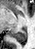 MRI slice; Medial temporal lobe
Segmented structures:
- posterior hippocampus: <box>10,28,26,41</box>